Head, Field of view 240x240 mm
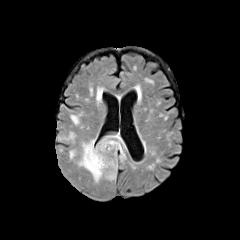
FLAIR magnetic resonance.
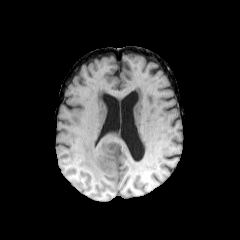
T1-weighted magnetic resonance.
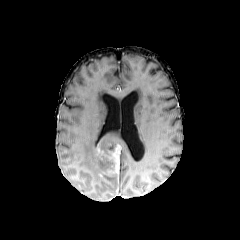
Post-contrast T1-weighted MRI.
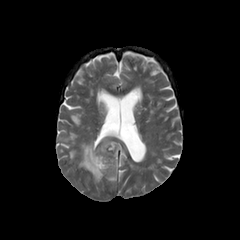
T2-weighted MR.
The enhancing tumor is bounded by x1=105, y1=144, x2=121, y2=177. 5 edema regions are located at x1=69, y1=149, x2=76, y2=159; x1=77, y1=129, x2=127, y2=182; x1=120, y1=149, x2=126, y2=162; x1=105, y1=174, x2=116, y2=180; x1=58, y1=132, x2=76, y2=142. The non-enhancing tumor core is bounded by x1=96, y1=142, x2=120, y2=171.